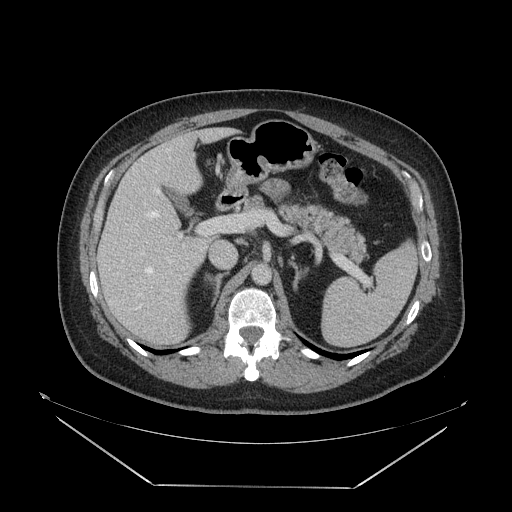

CT | Image size 512x512
Pancreas = 279, 207, 364, 260; 246, 197, 262, 210.